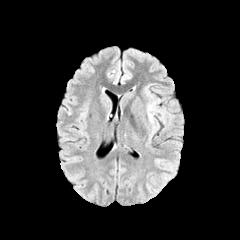
FLAIR MR image.
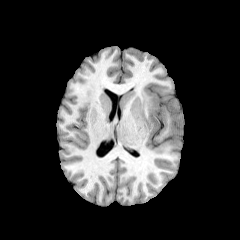
T1-weighted magnetic resonance.
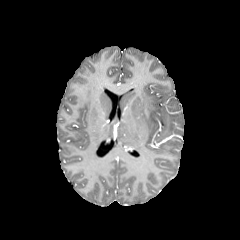
Post-contrast T1-weighted MR image.
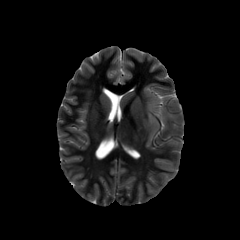
T2-weighted magnetic resonance.
240x240 | Head
<segmentation>
  <edema>146, 89, 172, 129</edema>
</segmentation>